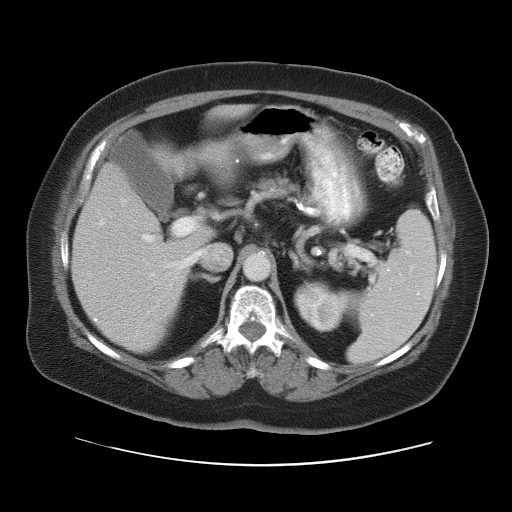 Computed tomography. Abdomen. Segmented structures:
- spleen: (349,210,437,362)